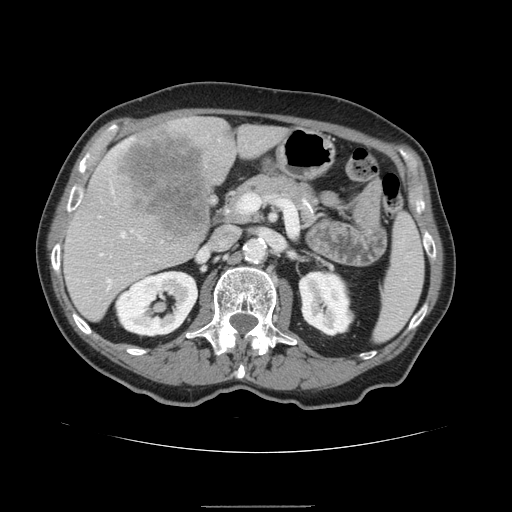 Image size 512x512. CT scan slice. Liver. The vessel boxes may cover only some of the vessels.
Liver tumor: bounding box bbox(117, 125, 213, 241).
Hepatic vessel: bounding box bbox(122, 232, 124, 236); bbox(241, 195, 254, 210); bbox(108, 280, 110, 282).